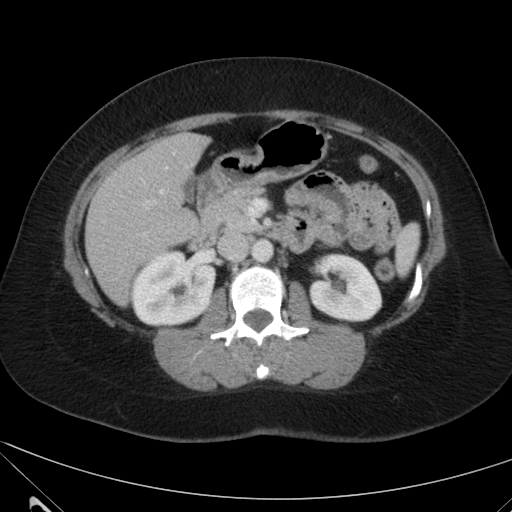 CT slice; Image size 512x512

Liver at (left=86, top=132, right=209, bottom=304).
Kidney at (left=133, top=252, right=214, bottom=323), (left=311, top=255, right=378, bottom=319).